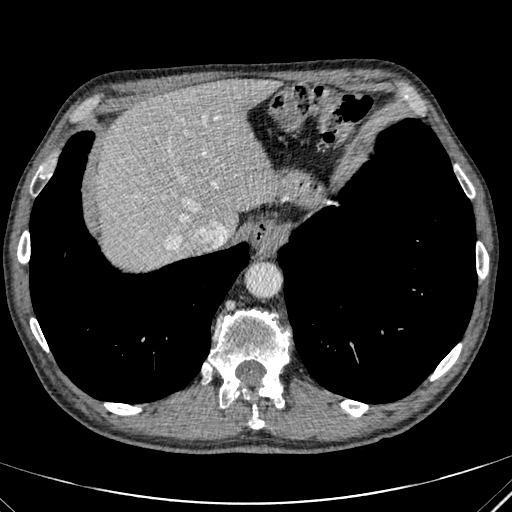 Computed tomography.
Segmented structures:
* liver: x1=95, y1=79, x2=280, y2=270